Image size 240x240 | Field of view 240x240 mm | Slice 75 of 155
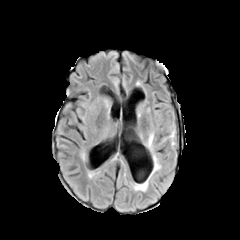
FLAIR MRI.
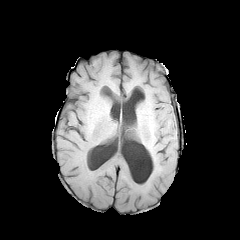
T1-weighted MRI.
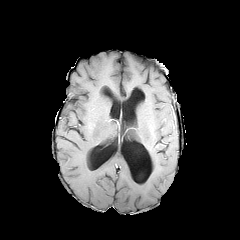
Same slice, post-contrast T1-weighted MR.
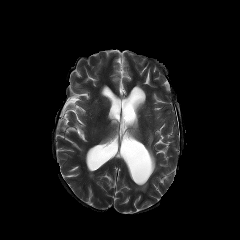
T2-weighted MRI.
Edema = 134:133:161:191.